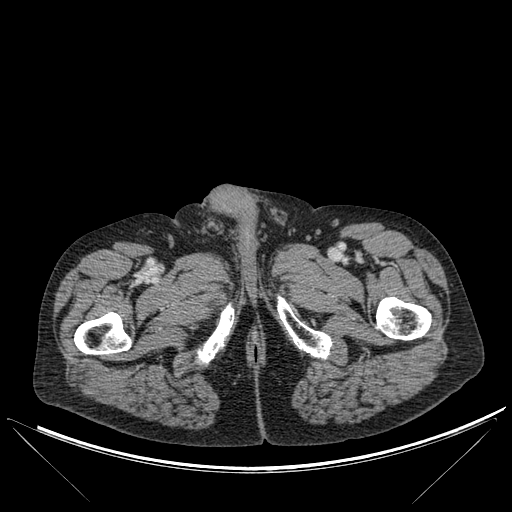

CT slice.
{"bone": ["197,304,233,363", "74,312,131,354", "376,297,431,340", "277,296,331,358"]}